Slice 72 of 155.
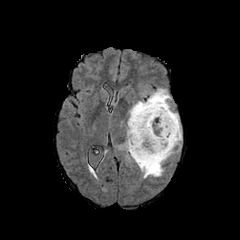
FLAIR MRI.
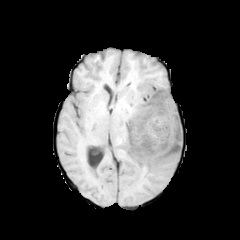
Same slice, T1-weighted MR.
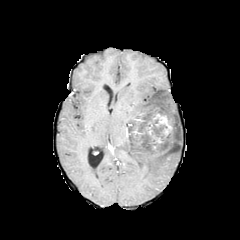
Post-contrast T1-weighted MR image.
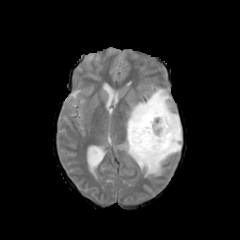
Same slice, T2-weighted MRI.
Edema — [118,88,181,177].
Enhancing tumor — [156,113,172,136].
Non-enhancing tumor core — [127,97,179,157].